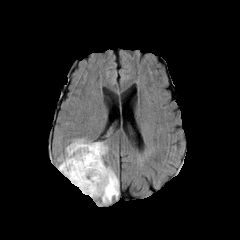
FLAIR magnetic resonance.
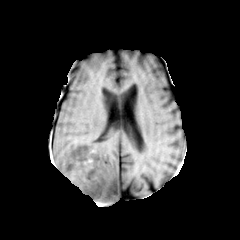
T1-weighted MR image of the same slice.
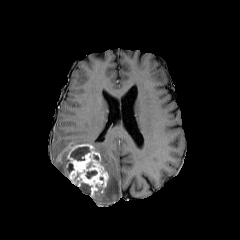
Post-contrast T1-weighted MR image.
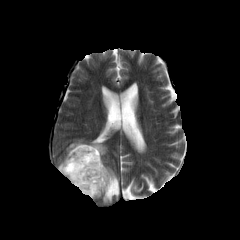
T2-weighted MRI.
Brain
Non-enhancing tumor core — box=[70, 146, 89, 160]; box=[86, 171, 96, 178].
Enhancing tumor — box=[65, 144, 109, 197].
Edema — box=[79, 184, 90, 195]; box=[58, 146, 69, 175]; box=[69, 139, 119, 203].